CT slice

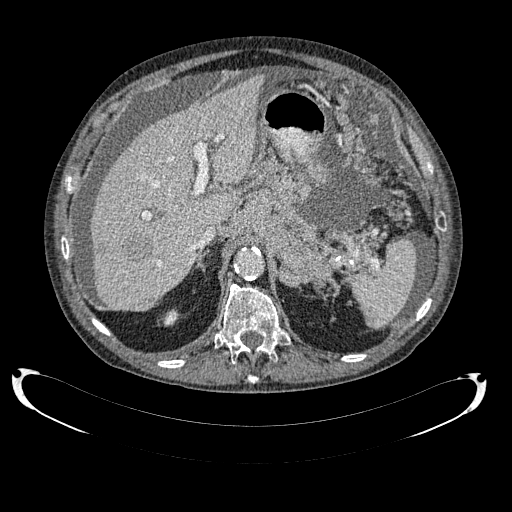
2 hepatic lesion regions are bounded by x1=124, y1=234, x2=154, y2=260; x1=95, y1=243, x2=105, y2=251. The liver is bounded by x1=91, y1=74, x2=264, y2=310. The kidney is bounded by x1=164, y1=310, x2=177, y2=324.